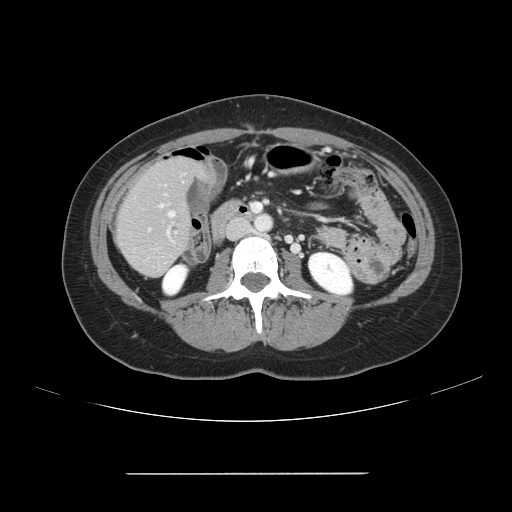
CT

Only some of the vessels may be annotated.
hepatic vessel: (169, 212, 173, 216), (160, 204, 163, 206)